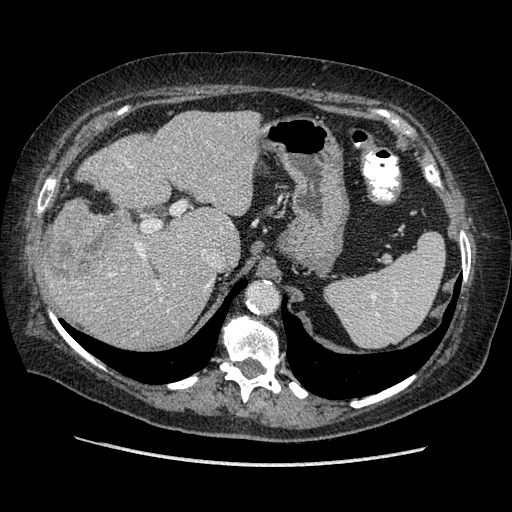
CT scan slice; Abdomen
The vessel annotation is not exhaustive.
• liver tumor: <box>45,201,113,275</box>
• hepatic vessel: <box>171,201,186,214</box>, <box>156,283,159,287</box>, <box>143,218,160,230</box>, <box>135,243,144,257</box>